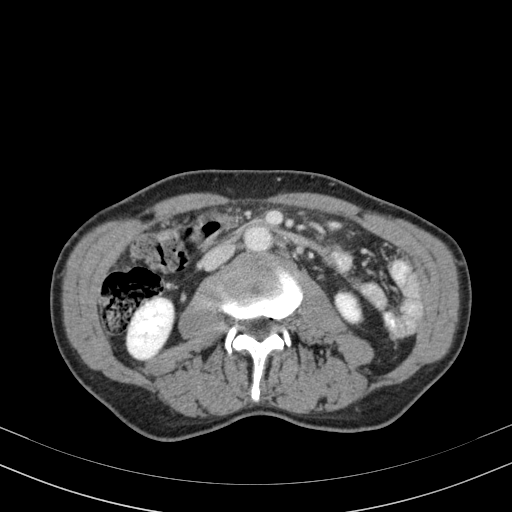 CT slice | Abdomen

2 kidney regions are located at left=127, top=298, right=172, bottom=358; left=336, top=294, right=358, bottom=320.